Slice 280 of 588; Abdomen; Computed tomography; Image size 512x512
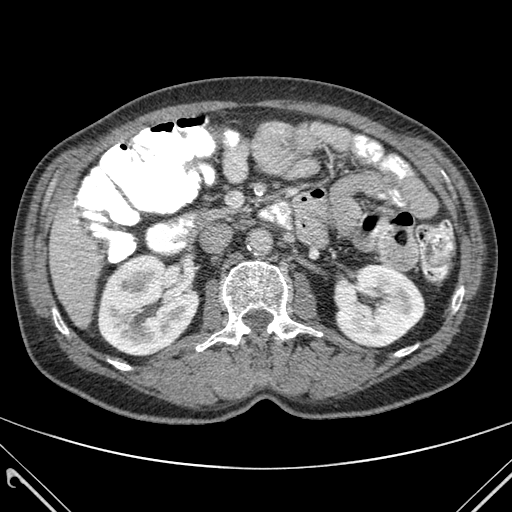

kidney:
  - region(336, 265, 423, 346)
  - region(99, 256, 197, 354)
liver:
  - region(50, 203, 100, 324)
bone:
  - region(53, 309, 68, 333)
  - region(395, 345, 417, 356)
  - region(108, 360, 130, 370)
  - region(196, 261, 322, 351)
  - region(453, 287, 463, 310)